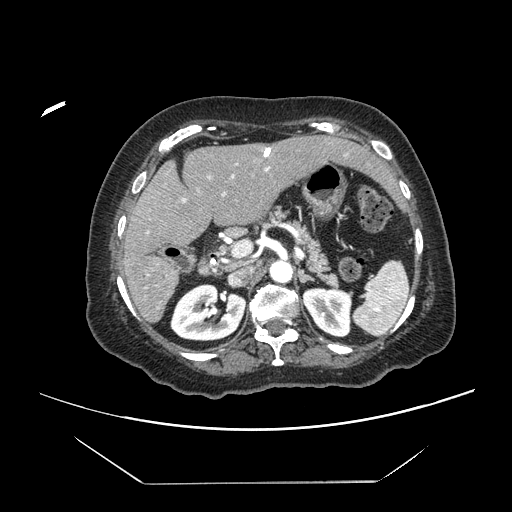

CT slice
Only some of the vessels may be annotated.
* hepatic vessel: (x1=232, y1=241, x2=251, y2=256)